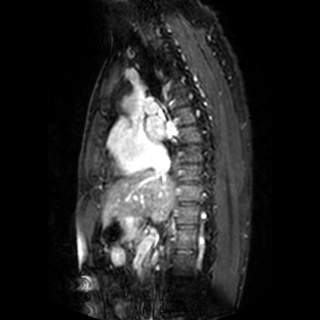 Image size 320x320, MRI
left_atrium:
  - {"x1": 145, "y1": 116, "x2": 176, "y2": 140}